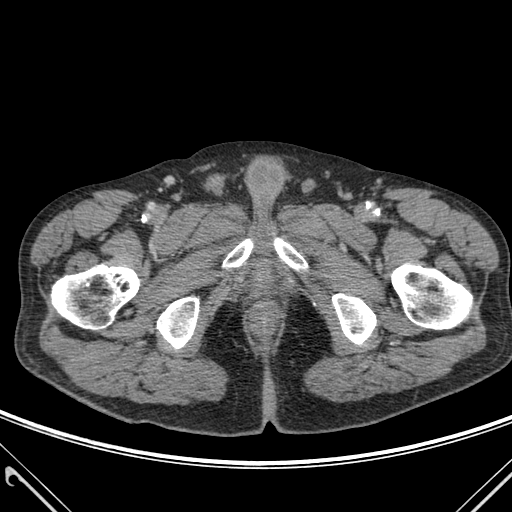 CT.

bone:
  - [274, 238, 307, 269]
  - [391, 264, 472, 329]
  - [157, 297, 198, 348]
  - [332, 293, 376, 344]
  - [51, 264, 139, 328]
  - [223, 239, 252, 267]